Liver. CT image. Field of view 497 mm wide, 1.50 mm slice spacing. 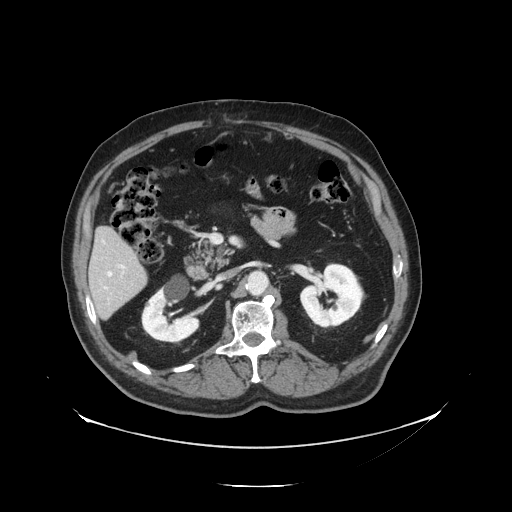 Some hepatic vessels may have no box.
{"hepatic_vessel": ["[x1=105, y1=287, x2=107, y2=288]", "[x1=108, y1=272, x2=112, y2=276]", "[x1=103, y1=241, x2=104, y2=243]", "[x1=119, y1=266, x2=124, y2=274]"]}